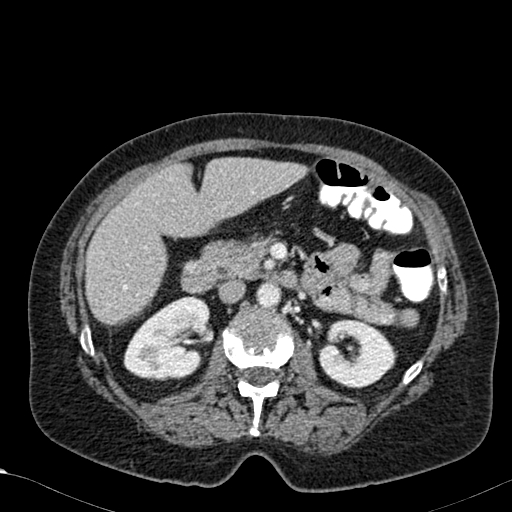

Image size 512x512 | CT image | Abdomen
<segmentation>
  <liver>{"x1": 87, "y1": 159, "x2": 305, "y2": 323}</liver>
  <kidney>{"x1": 320, "y1": 320, "x2": 394, "y2": 387}, {"x1": 124, "y1": 297, "x2": 210, "y2": 379}</kidney>
</segmentation>